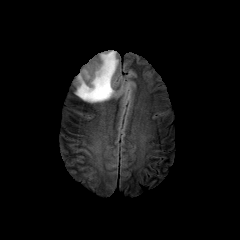
FLAIR MR image.
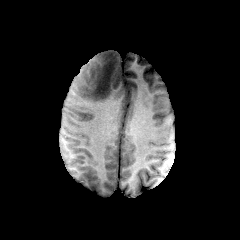
T1-weighted MR.
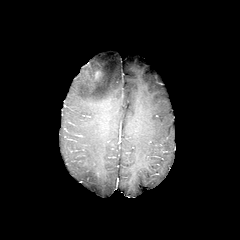
Post-contrast T1-weighted MRI of the same slice.
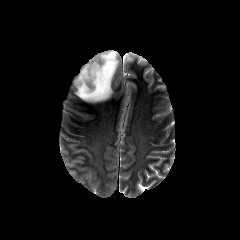
T2-weighted MR.
Head, 240x240
Segmented structures:
• edema: 75 50 128 102
• non-enhancing tumor core: 85 60 108 82